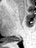
36x48 px, MR
Posterior hippocampus: bounding box 7 37 21 41.